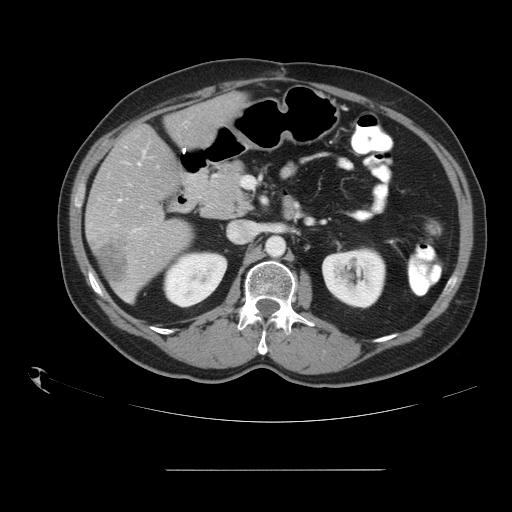 CT image; Image size 512x512
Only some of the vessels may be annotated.
liver_tumor:
  - {"x1": 97, "y1": 241, "x2": 128, "y2": 286}
hepatic_vessel:
  - {"x1": 118, "y1": 199, "x2": 120, "y2": 201}
  - {"x1": 143, "y1": 151, "x2": 145, "y2": 154}
  - {"x1": 138, "y1": 162, "x2": 140, "y2": 165}